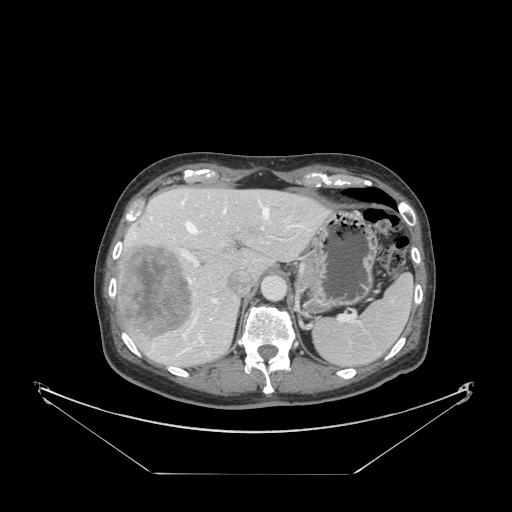
CT image. Abdomen.
The spleen is located at rect(313, 274, 413, 366).